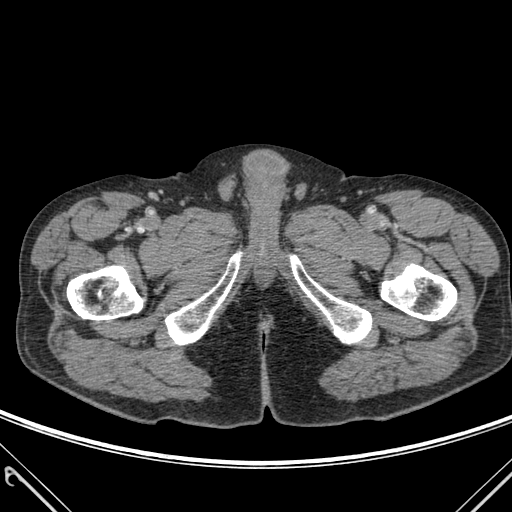
CT slice.
{"bone": ["region(67, 266, 143, 320)", "region(165, 252, 240, 344)", "region(381, 264, 456, 320)", "region(290, 255, 371, 343)"]}